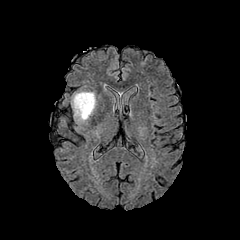
FLAIR MR.
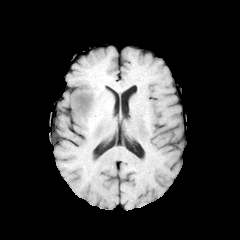
Same slice, T1-weighted MRI.
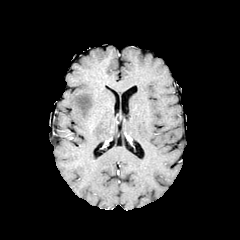
Post-contrast T1-weighted MRI.
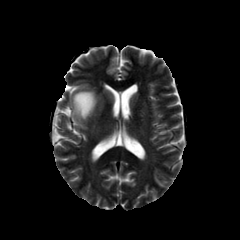
T2-weighted magnetic resonance.
Head
Annotated regions:
* edema: rect(72, 91, 95, 120)